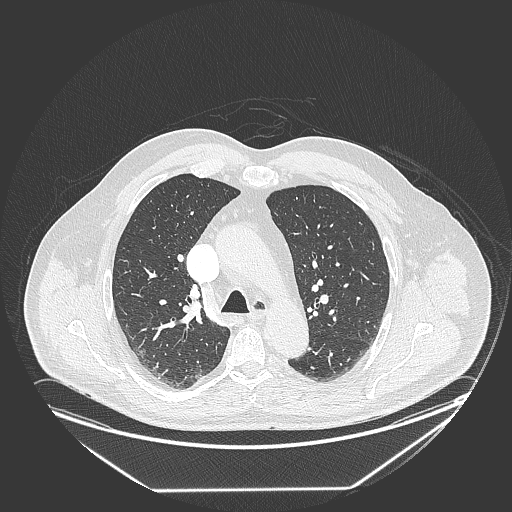

CT.
{
  "lung_tumor": [
    "(x1=136, y1=348, x2=145, y2=358)"
  ]
}